Field of view 240 mm wide, 1.00 mm slice spacing, Brain
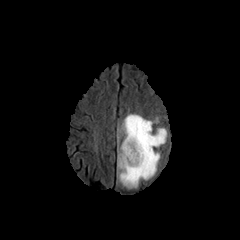
FLAIR magnetic resonance.
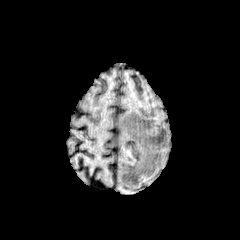
T1-weighted MR.
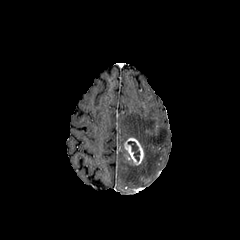
Post-contrast T1-weighted MRI of the same slice.
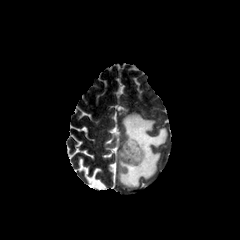
T2-weighted MR image of the same slice.
* non-enhancing tumor core: [128, 141, 140, 161]
* enhancing tumor: [120, 138, 144, 165]
* edema: [117, 114, 167, 188]